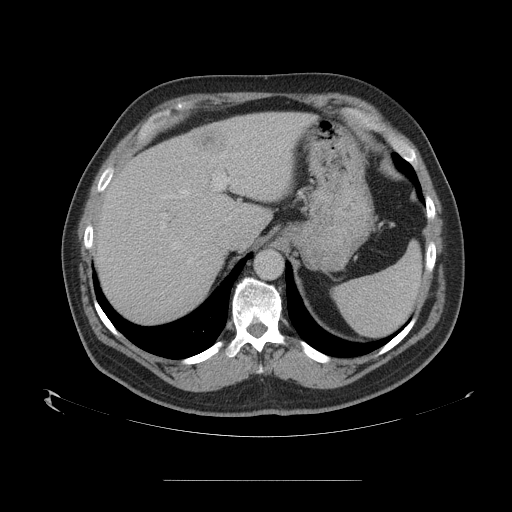

CT scan slice

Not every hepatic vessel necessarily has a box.
Liver tumor = l=194, t=128, r=225, b=150.
Hepatic vessel = l=210, t=164, r=225, b=197; l=162, t=215, r=165, b=217; l=201, t=195, r=204, b=198.